Slice 32/155.
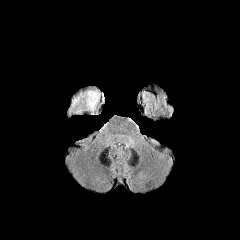
FLAIR magnetic resonance.
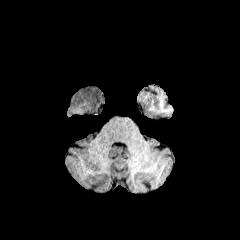
T1-weighted MRI of the same slice.
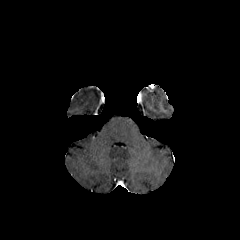
Post-contrast T1-weighted MRI.
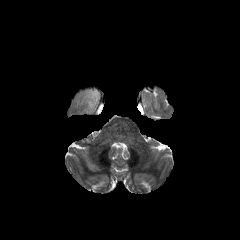
T2-weighted magnetic resonance.
The edema appears at bbox=[86, 90, 100, 108].